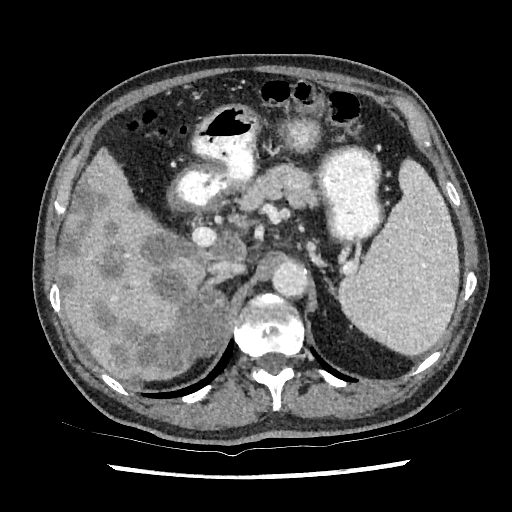

CT slice

Liver: bounding box [61,215,68,242], [219,231,235,239], [60,149,229,379].
Liver lesion: bounding box [60,268,75,294], [140,233,205,266], [127,201,138,211], [210,235,244,261], [90,269,190,372], [60,177,105,260], [92,221,128,281].